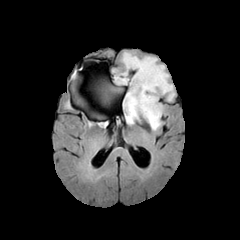
FLAIR magnetic resonance.
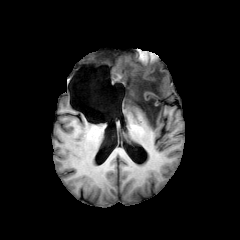
T1-weighted MR image of the same slice.
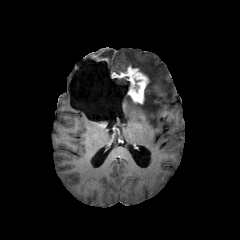
Same slice, post-contrast T1-weighted MRI.
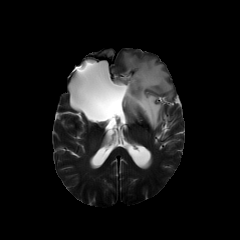
T2-weighted magnetic resonance.
Head
enhancing_tumor:
  - rect(114, 66, 149, 103)
non-enhancing_tumor_core:
  - rect(136, 81, 158, 117)
  - rect(116, 80, 129, 90)
edema:
  - rect(114, 78, 125, 85)
  - rect(121, 52, 173, 130)